CT slice
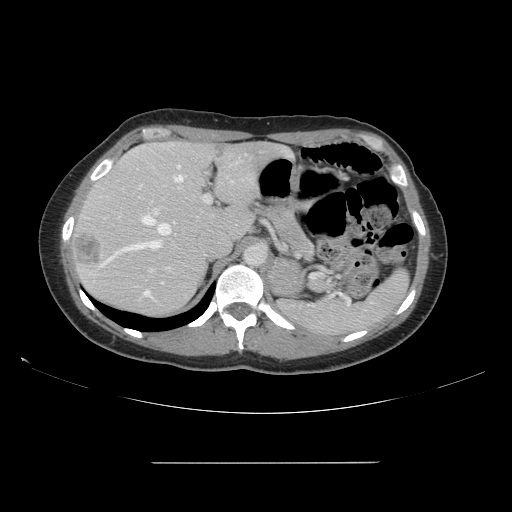 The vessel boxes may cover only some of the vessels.
15 hepatic vessel regions are bounded by x1=202 y1=195 x2=210 y2=203, x1=166 y1=267 x2=169 y2=269, x1=152 y1=208 x2=158 y2=215, x1=119 y1=213 x2=120 y2=217, x1=173 y1=221 x2=175 y2=223, x1=144 y1=291 x2=154 y2=300, x1=122 y1=240 x2=161 y2=250, x1=90 y1=272 x2=92 y2=274, x1=231 y1=160 x2=239 y2=165, x1=139 y1=185 x2=141 y2=187, x1=149 y1=269 x2=153 y2=271, x1=141 y1=213 x2=170 y2=236, x1=174 y1=175 x2=182 y2=181, x1=178 y1=165 x2=180 y2=167, x1=99 y1=251 x2=120 y2=267. 2 liver tumor regions are bounded by x1=73 y1=235 x2=101 y2=266, x1=216 y1=145 x2=224 y2=156.